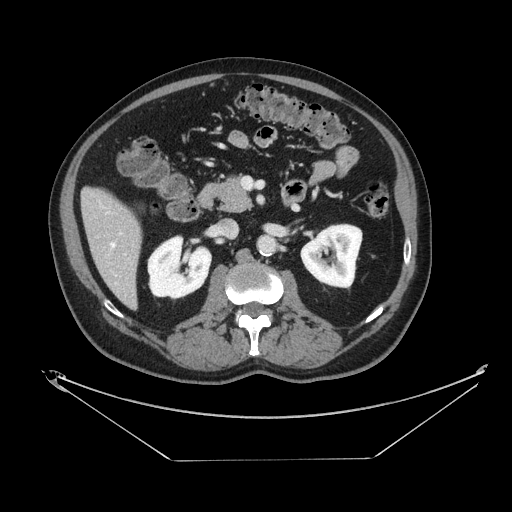

Computed tomography; Abdomen
pancreas: 216, 176, 250, 212